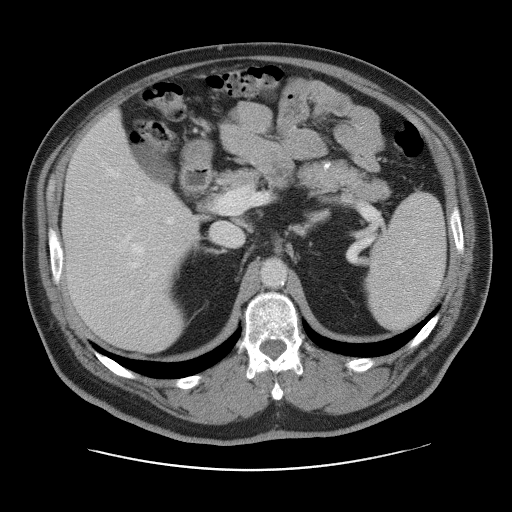
Abdomen, CT image
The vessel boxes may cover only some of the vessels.
10 hepatic vessel regions are bounded by l=123, t=229, r=136, b=242; l=160, t=230, r=164, b=230; l=216, t=187, r=267, b=213; l=165, t=216, r=174, b=223; l=135, t=196, r=144, b=203; l=131, t=243, r=143, b=255; l=108, t=169, r=118, b=175; l=220, t=225, r=238, b=243; l=150, t=273, r=153, b=279; l=128, t=262, r=138, b=267.